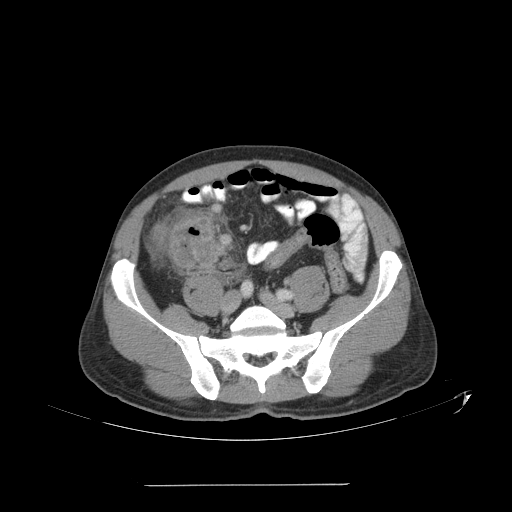

CT; Image size 512x512

Colon tumor: bounding box 169 217 224 268.